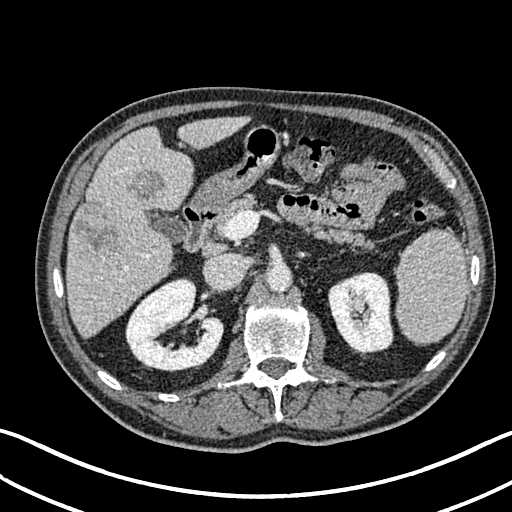
CT image, Liver
2 kidney regions appear at rect(126, 280, 222, 370); rect(329, 273, 392, 351). 2 liver lesion regions are bounded by rect(127, 169, 162, 198); rect(74, 202, 125, 253). 2 liver regions appear at rect(178, 117, 246, 149); rect(67, 128, 192, 335).